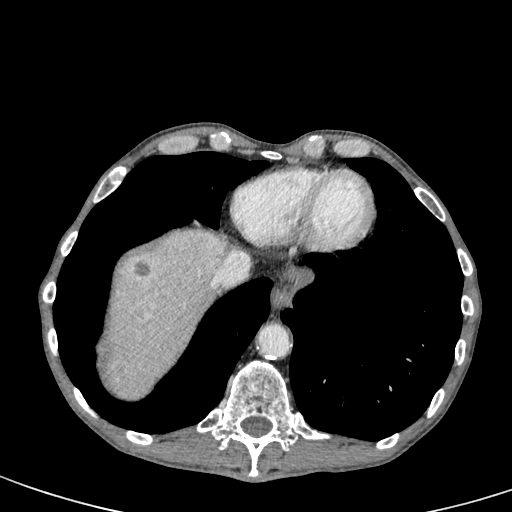

Abdomen; Computed tomography
Annotated regions:
- liver: box=[107, 230, 227, 399]
- liver lesion: box=[115, 365, 122, 372]; box=[135, 262, 149, 275]; box=[291, 267, 311, 279]